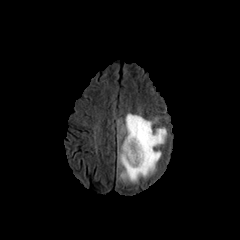
FLAIR MRI.
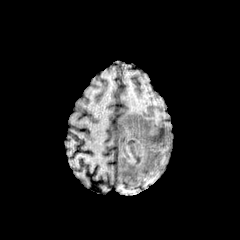
T1-weighted MR image of the same slice.
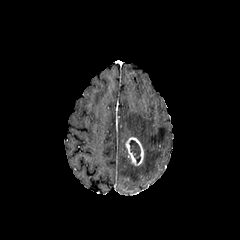
Post-contrast T1-weighted MRI of the same slice.
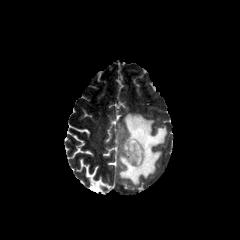
T2-weighted MR image of the same slice.
{"edema": ["bbox=[117, 113, 167, 185]"], "enhancing_tumor": ["bbox=[125, 137, 143, 165]"], "non-enhancing_tumor_core": ["bbox=[130, 140, 141, 157]"]}